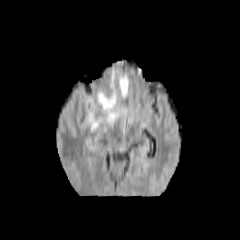
FLAIR MRI.
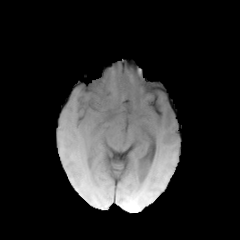
T1-weighted MRI.
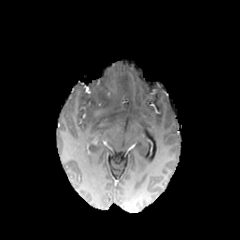
Post-contrast T1-weighted MR.
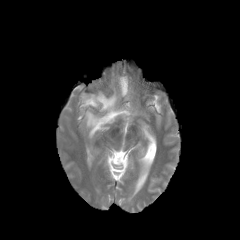
T2-weighted MR.
Annotated regions:
• edema: <box>85,84,127,136</box>, <box>119,75,128,98</box>
• non-enhancing tumor core: <box>81,80,115,108</box>